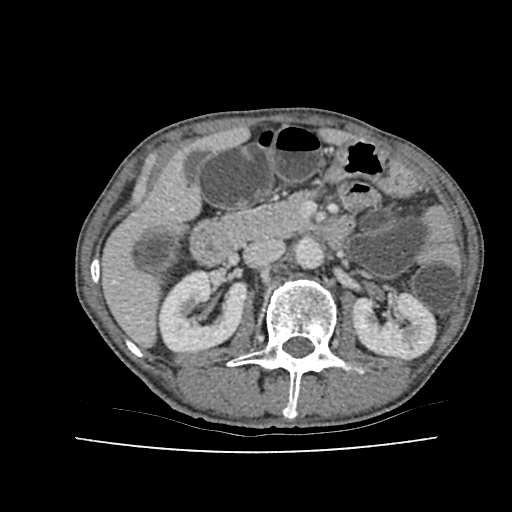 Abdomen, CT scan slice

liver:
  - 202,133,244,148
  - 328,132,345,141
  - 102,161,196,342
kidney:
  - 160,272,245,351
  - 354,294,434,358